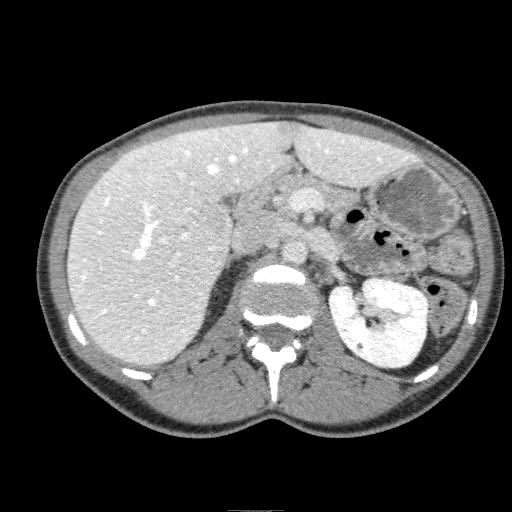
Liver. 512x512 px. CT scan slice.
Liver — [67, 120, 420, 365].
Focal liver lesion — [277, 121, 306, 138], [192, 202, 229, 233].
Kidney — [329, 279, 427, 366].